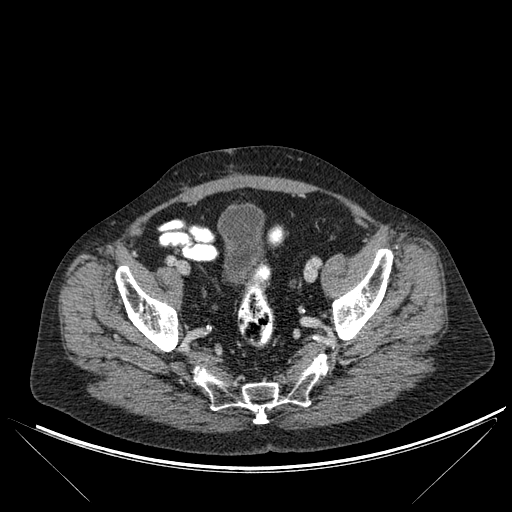

Computed tomography

Bone = <box>332,249,392,340</box>, <box>115,266,178,351</box>, <box>194,354,327,423</box>.